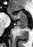
Hippocampus; 33x47; MR

• posterior hippocampus: x1=17 y1=21 x2=27 y2=28
• anterior hippocampus: x1=9 y1=11 x2=27 y2=20